Field of view 466 mm wide, 5.00 mm slice spacing | CT scan slice | Slice index 19 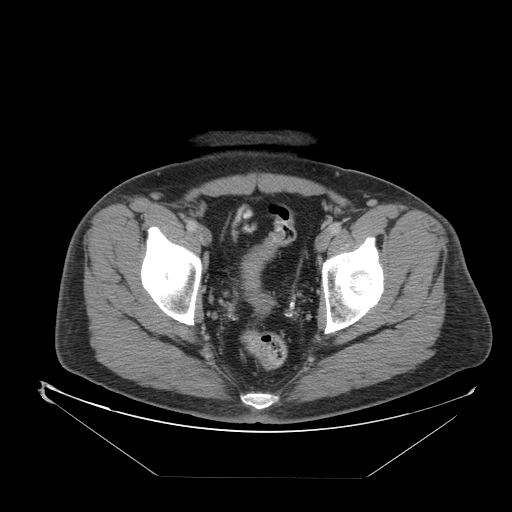
Colon tumor: <bbox>243, 231, 286, 294</bbox>.